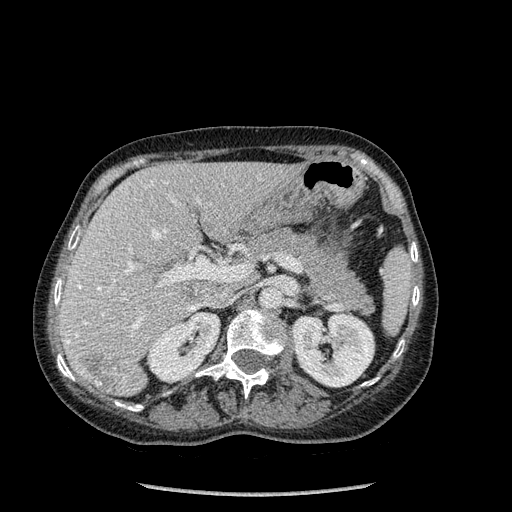

Computed tomography

2 kidney regions appear at [148, 312, 219, 381], [292, 314, 373, 386]. 9 bone regions are bounded by [361, 377, 378, 386], [195, 309, 287, 398], [68, 230, 79, 249], [115, 401, 142, 411], [393, 339, 404, 358], [54, 278, 62, 306], [409, 242, 417, 262], [412, 286, 419, 306], [57, 354, 74, 380]. 2 focal liver lesion regions are located at [84, 353, 117, 390], [180, 285, 204, 301]. 2 liver regions are located at [60, 162, 301, 396], [191, 280, 215, 294].